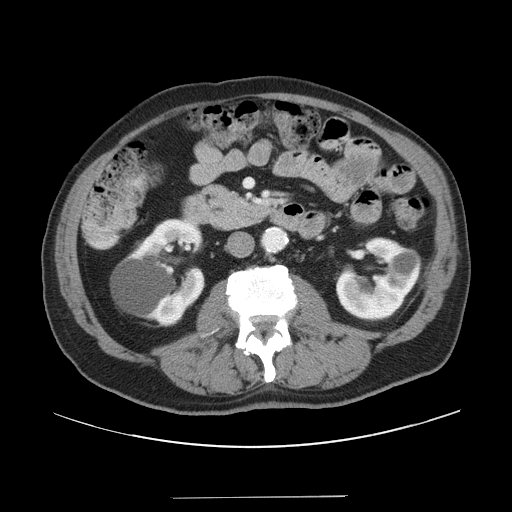 CT image

The pancreas appears at region(198, 184, 272, 230).